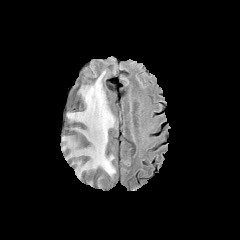
FLAIR MR image.
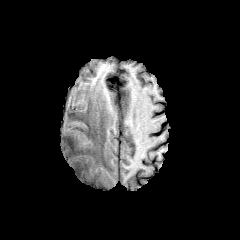
T1-weighted MR image of the same slice.
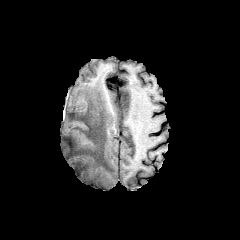
Post-contrast T1-weighted MR.
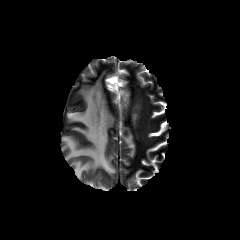
Same slice, T2-weighted MR image.
Image size 240x240.
edema:
  - l=65, t=74, r=117, b=177